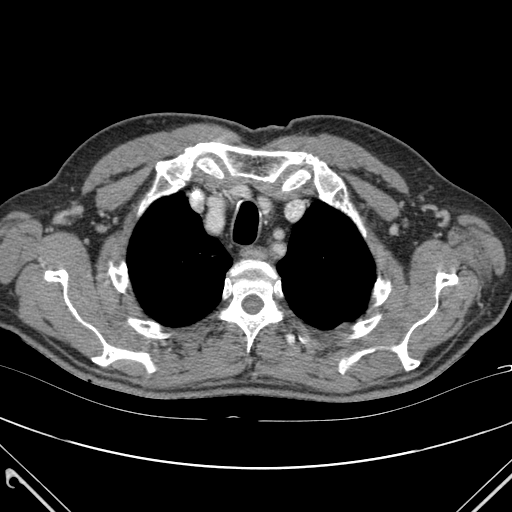
512x512 px. CT. Chest.

11 bone regions are bounded by {"x1": 339, "y1": 350, "x2": 371, "y2": 373}, {"x1": 45, "y1": 269, "x2": 154, "y2": 372}, {"x1": 109, "y1": 263, "x2": 127, "y2": 292}, {"x1": 341, "y1": 204, "x2": 362, "y2": 229}, {"x1": 374, "y1": 279, "x2": 390, "y2": 304}, {"x1": 221, "y1": 260, "x2": 281, "y2": 350}, {"x1": 393, "y1": 304, "x2": 437, "y2": 370}, {"x1": 128, "y1": 319, "x2": 164, "y2": 338}, {"x1": 140, "y1": 142, "x2": 343, "y2": 212}, {"x1": 436, "y1": 273, "x2": 457, "y2": 297}, {"x1": 352, "y1": 316, "x2": 380, "y2": 337}. 2 lung regions are located at {"x1": 127, "y1": 192, "x2": 232, "y2": 326}, {"x1": 277, "y1": 201, "x2": 374, "y2": 329}.